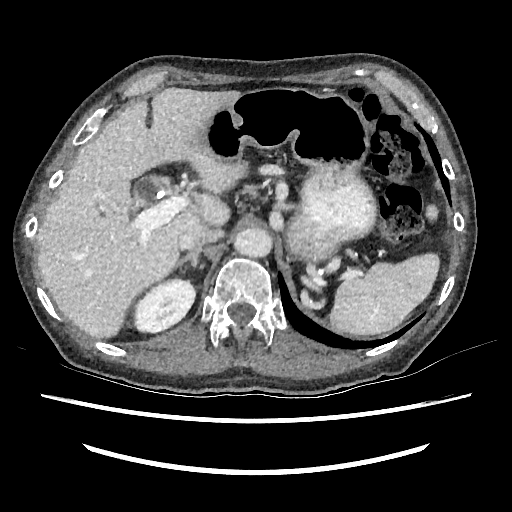 CT image
Kidney at x1=135 y1=280 x2=194 y2=332.
Liver at x1=37 y1=89 x2=236 y2=335.